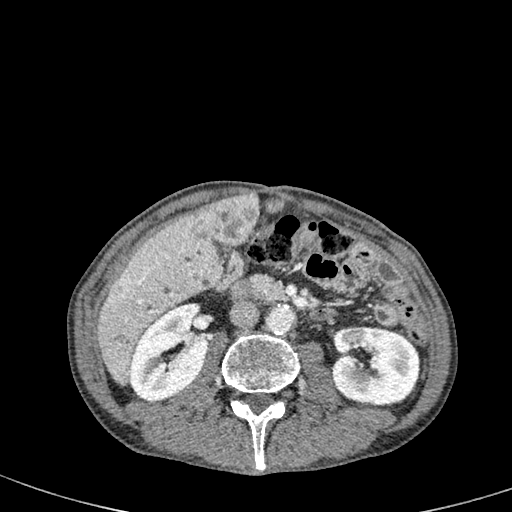

Liver; CT image
Liver = left=97, top=204, right=222, bottom=384.
Kidney = left=333, top=328, right=418, bottom=404; left=129, top=304, right=210, bottom=399.
Liver lesion = left=194, top=193, right=258, bottom=244; left=265, top=200, right=281, bottom=212.